Slice 160/260, CT image, Field of view 420x420 mm

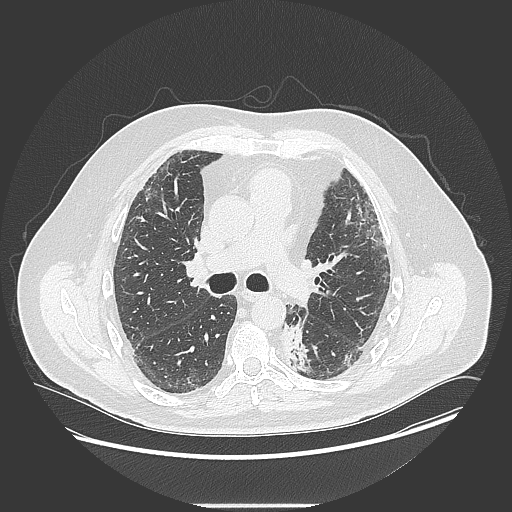 Lung tumor: [279,304,309,371].